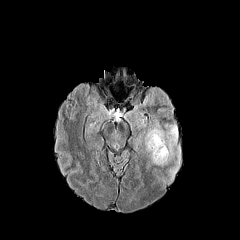
FLAIR MR image.
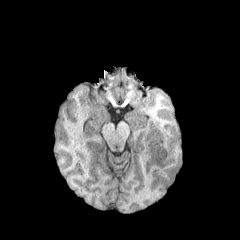
Same slice, T1-weighted MRI.
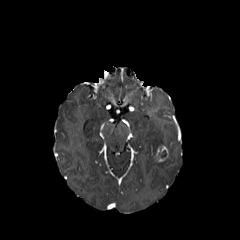
Post-contrast T1-weighted MR.
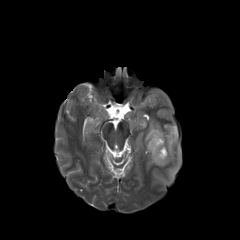
T2-weighted magnetic resonance.
Findings:
- edema: <bbox>143, 119, 180, 167</bbox>
- enhancing tumor: <bbox>153, 145, 169, 163</bbox>